FLAIR MRI.
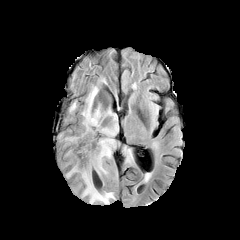
T1-weighted MR image.
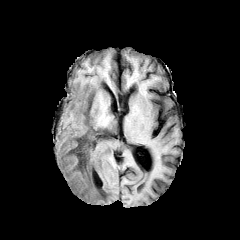
Post-contrast T1-weighted MRI.
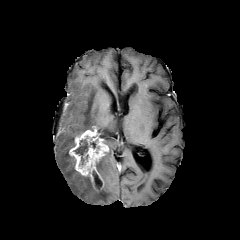
T2-weighted MR image.
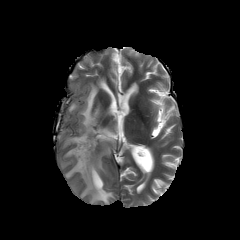
Head
Non-enhancing tumor core: bounding box 73, 138, 100, 165; 70, 155, 77, 168; 86, 126, 100, 135.
Edema: bounding box 67, 162, 115, 204; 69, 101, 76, 112; 63, 78, 118, 178.
Enhancing tumor: bounding box 69, 129, 107, 181.